Image size 512x512. Abdomen. CT.

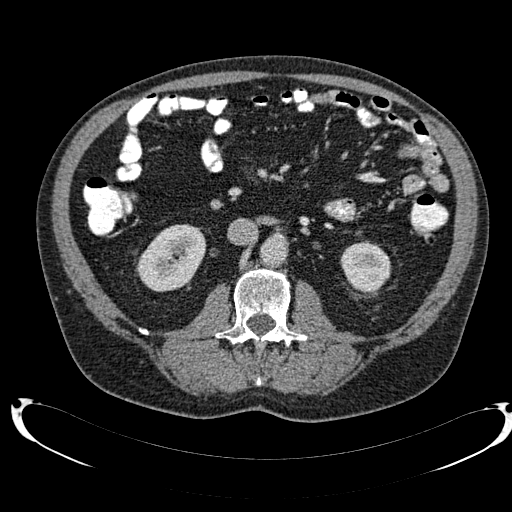
kidney: [137, 224, 205, 291], [341, 242, 390, 294]